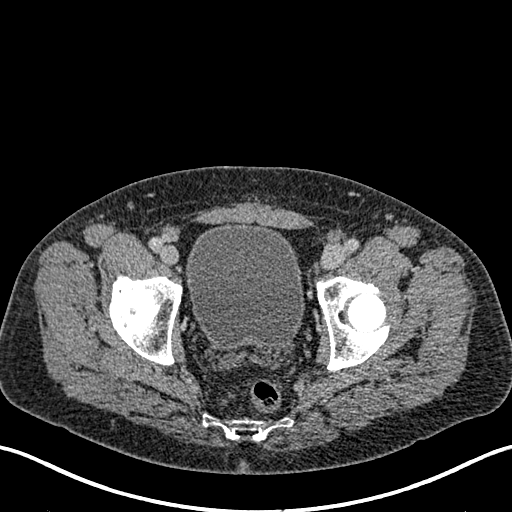
CT; Lower abdomen
Urinary bladder: bounding box x1=186, y1=222, x2=304, y2=346.